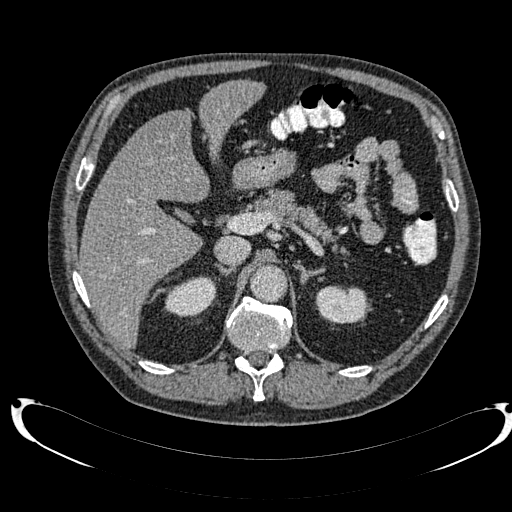

CT slice.
- liver lesion: {"x1": 147, "y1": 112, "x2": 186, "y2": 152}
- liver: {"x1": 200, "y1": 80, "x2": 264, "y2": 160}, {"x1": 80, "y1": 111, "x2": 208, "y2": 346}
- kidney: {"x1": 165, "y1": 277, "x2": 215, "y2": 316}, {"x1": 316, "y1": 286, "x2": 369, "y2": 322}